CT image, 512x512 px, Field of view 416 mm wide, 5.00 mm slice spacing 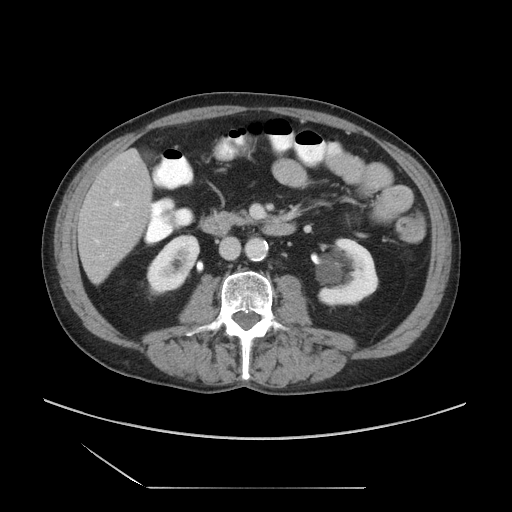
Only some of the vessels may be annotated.
Findings:
• hepatic vessel: box=[127, 223, 128, 225]; box=[114, 201, 123, 205]; box=[101, 254, 103, 258]; box=[110, 190, 113, 192]; box=[95, 240, 98, 242]; box=[134, 158, 136, 161]